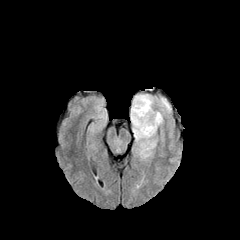
FLAIR MR.
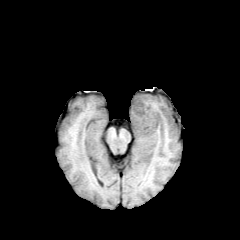
T1-weighted MR.
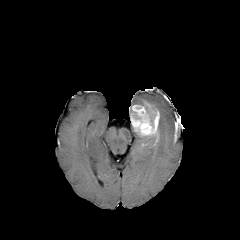
Same slice, post-contrast T1-weighted magnetic resonance.
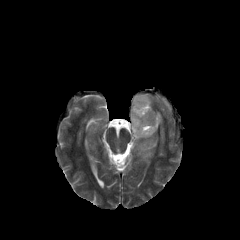
T2-weighted MR image of the same slice.
The enhancing tumor is at {"x1": 130, "y1": 105, "x2": 159, "y2": 136}. The non-enhancing tumor core is bounded by {"x1": 136, "y1": 100, "x2": 157, "y2": 124}. 2 edema regions appear at {"x1": 132, "y1": 131, "x2": 158, "y2": 160}, {"x1": 132, "y1": 94, "x2": 171, "y2": 127}.